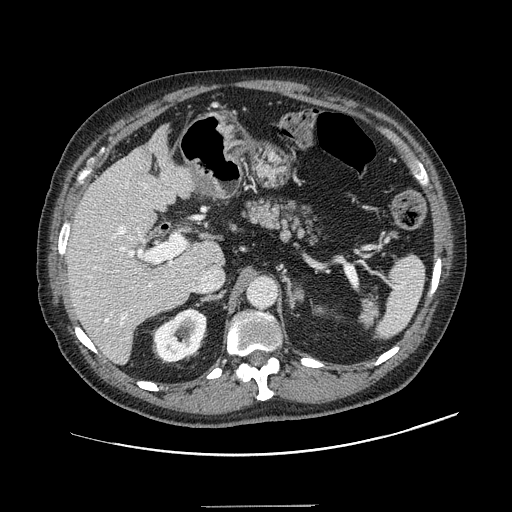
Computed tomography; 512x512

Pancreas at x1=239, y1=196, x2=324, y2=245.